512x512 px, Abdomen, CT scan slice, Slice index 58

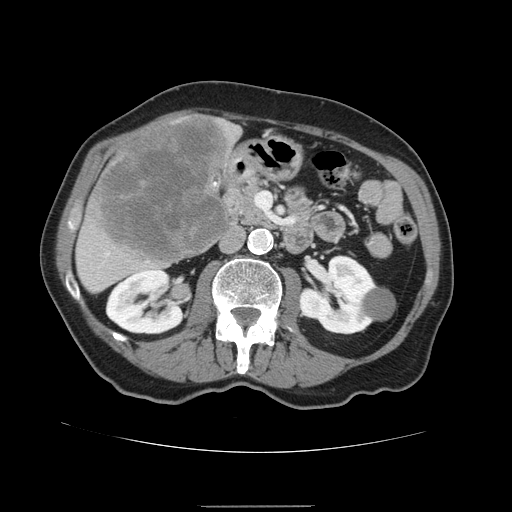
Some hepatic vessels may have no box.
liver tumor: (x1=97, y1=117, x2=229, y2=263)